Liver; CT scan slice; 512x512
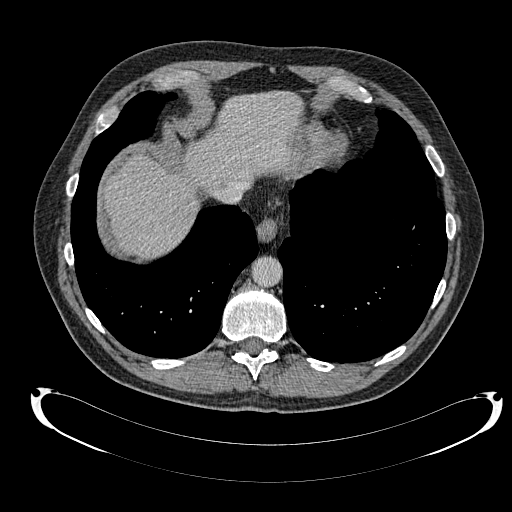
liver: 103 92 301 257